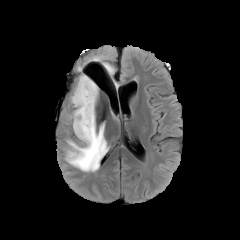
FLAIR MR image.
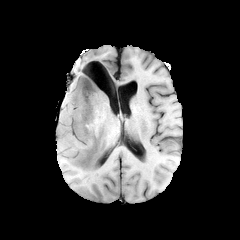
T1-weighted magnetic resonance.
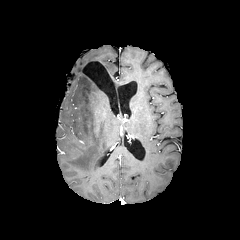
Post-contrast T1-weighted MRI.
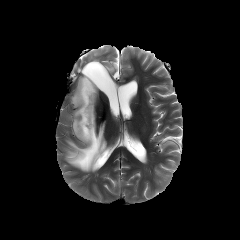
T2-weighted MRI.
2 edema regions are bounded by x1=101, y1=59, x2=115, y2=76; x1=65, y1=74, x2=109, y2=171.